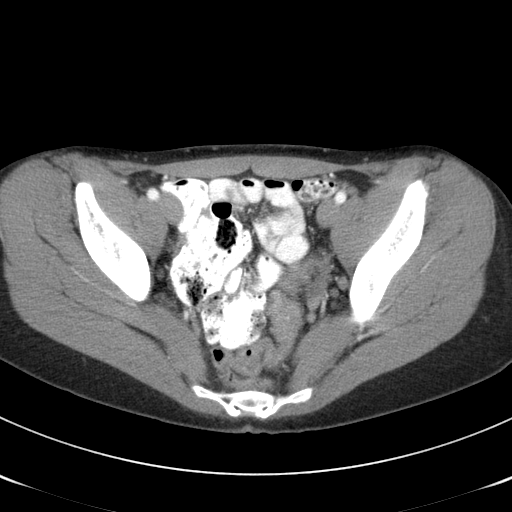 CT image
Colon tumor — bbox=[279, 255, 330, 297]; bbox=[268, 291, 301, 340].